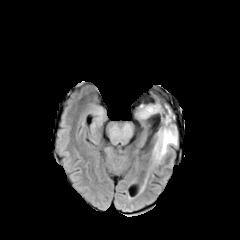
FLAIR MRI.
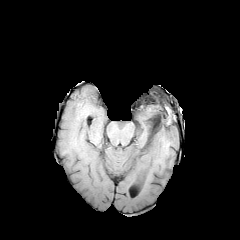
T1-weighted MRI of the same slice.
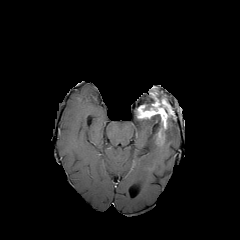
Post-contrast T1-weighted MRI of the same slice.
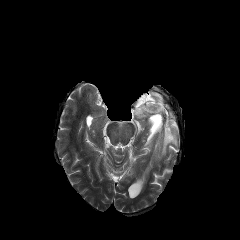
Same slice, T2-weighted MR image.
240x240
<segmentation>
  <edema>box(151, 126, 178, 163)</edema>
  <enhancing_tumor>box(136, 98, 173, 145)</enhancing_tumor>
  <non-enhancing_tumor_core>box(151, 114, 161, 127); box(162, 116, 175, 146)</non-enhancing_tumor_core>
</segmentation>